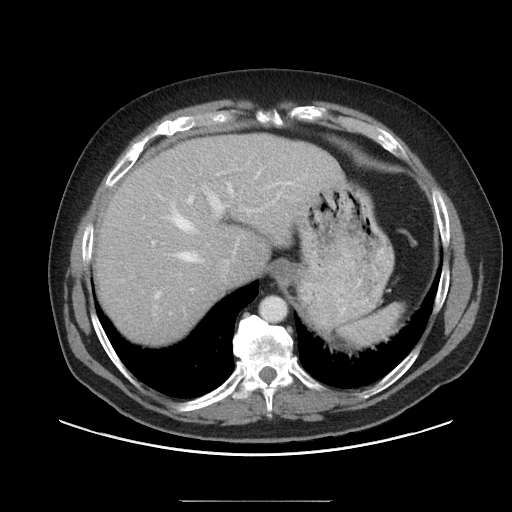 CT slice, Abdomen

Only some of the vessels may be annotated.
Hepatic vessel — l=178, t=252, r=203, b=261; l=172, t=207, r=194, b=232; l=256, t=171, r=260, b=177; l=287, t=182, r=292, b=184; l=155, t=292, r=160, b=297; l=232, t=237, r=238, b=258; l=209, t=195, r=223, b=210; l=187, t=196, r=193, b=203; l=227, t=183, r=233, b=196; l=224, t=269, r=227, b=272; l=152, t=241, r=154, b=244; l=248, t=209, r=260, b=213; l=222, t=260, r=229, b=266.